CT, Slice 74/121, Liver 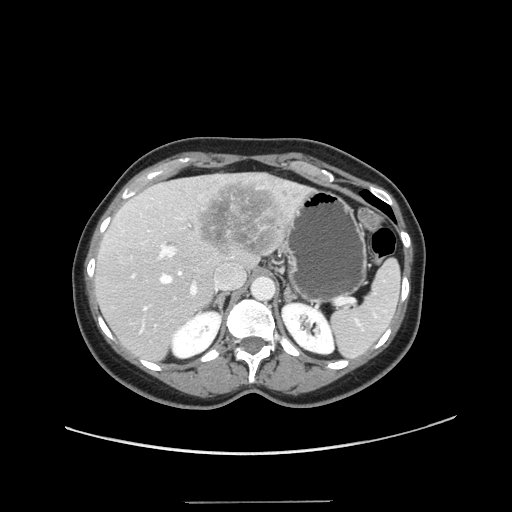
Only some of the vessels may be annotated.
8 hepatic vessel regions appear at (x1=191, y1=284, x2=195, y2=293), (x1=161, y1=275, x2=171, y2=281), (x1=159, y1=245, x2=174, y2=257), (x1=132, y1=274, x2=134, y2=276), (x1=179, y1=271, x2=181, y2=273), (x1=144, y1=307, x2=146, y2=310), (x1=215, y1=264, x2=243, y2=288), (x1=140, y1=330, x2=141, y2=332). The liver tumor is at (x1=195, y1=176, x2=287, y2=257).